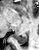 Magnetic resonance. 39x50. Posterior hippocampus: bounding box <box>14,33,27,43</box>.